FLAIR MR.
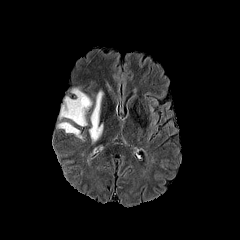
T1-weighted MRI.
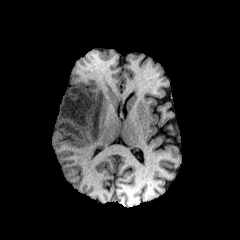
Post-contrast T1-weighted MRI.
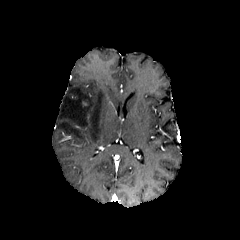
T2-weighted MRI.
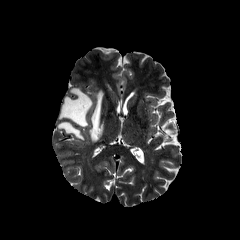
Edema: left=58, top=122, right=82, bottom=138; left=89, top=91, right=103, bottom=142; left=59, top=87, right=92, bottom=126.